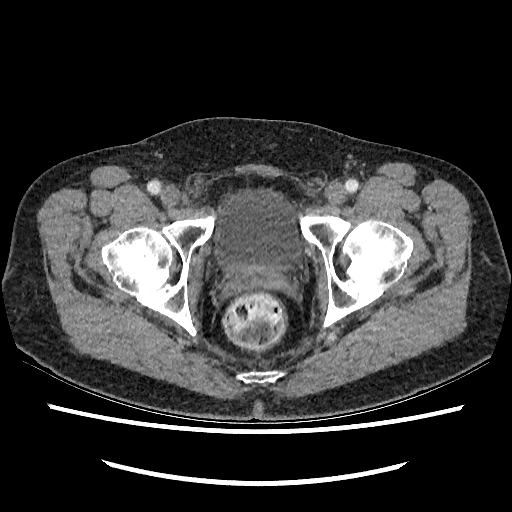 CT; 512x512; Pelvis
<segmentation>
  <urinary_bladder>[x1=213, y1=188, x2=309, y2=275]</urinary_bladder>
</segmentation>